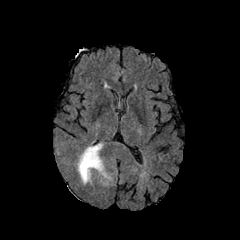
FLAIR MR.
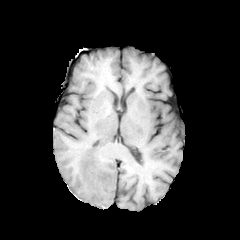
T1-weighted MR image of the same slice.
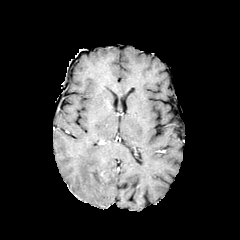
Post-contrast T1-weighted MRI.
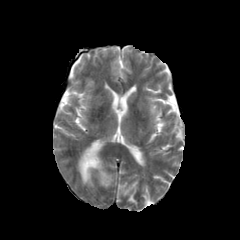
T2-weighted MR.
Brain
{"edema": ["box=[77, 144, 103, 184]"]}